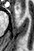

Magnetic resonance | Image size 34x51
Anterior hippocampus — (left=16, top=6, right=18, bottom=9).